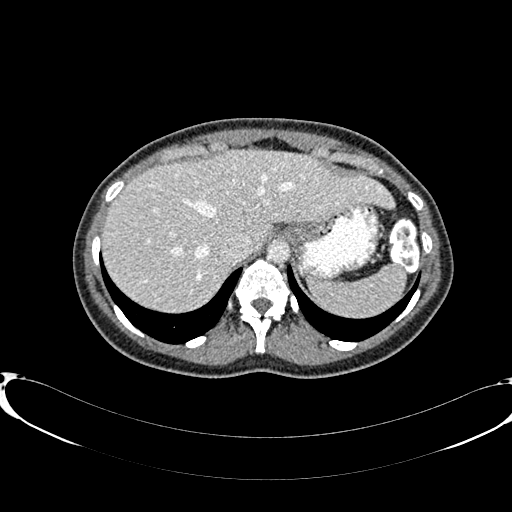

Abdomen, Computed tomography
Liver: bounding box x1=103 y1=150 x2=393 y2=311.